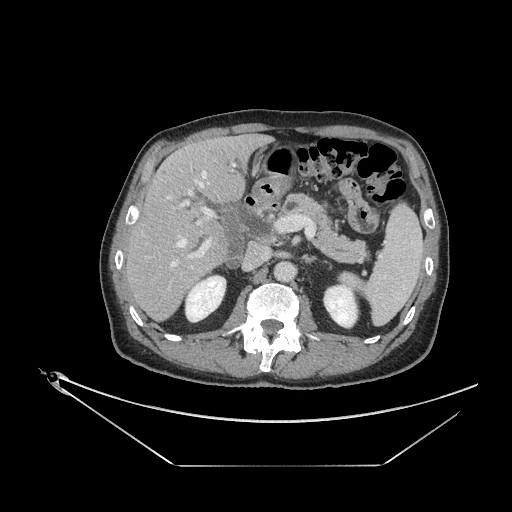 CT image
The pancreas is bounded by x1=282, y1=194, x2=369, y2=262.